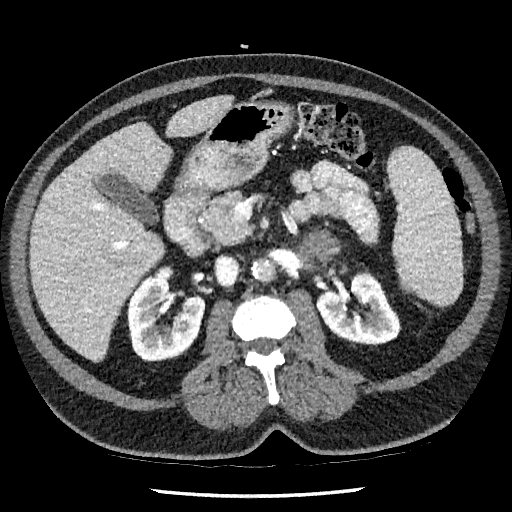 CT image
Kidney: bounding box 317:275:399:343, 128:268:204:360.
Liver: bounding box 30:123:171:360, 166:96:232:136.